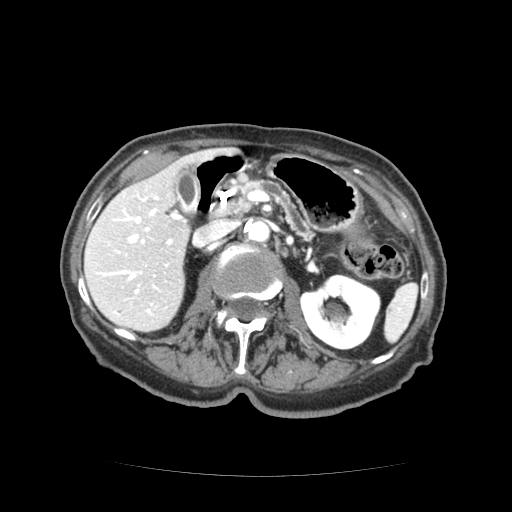

CT image

Annotated regions:
• pancreas: l=213, t=179, r=312, b=240